FLAIR MRI.
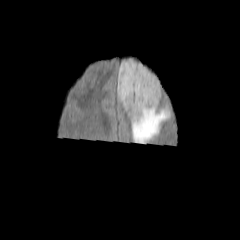
T1-weighted MR image.
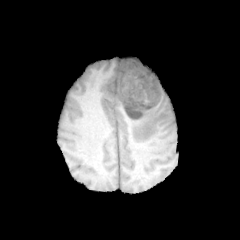
Post-contrast T1-weighted MR.
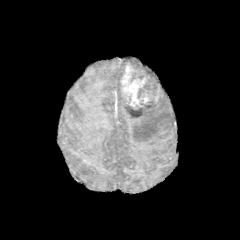
T2-weighted MRI.
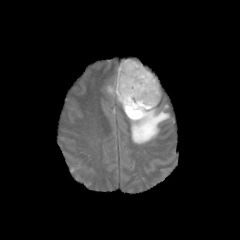
Head
Edema — 104,58,149,110; 126,102,169,143; 159,81,163,102.
Enhancing tumor — 120,62,153,108.
Non-enhancing tumor core — 125,63,160,117.